240x240 px, Head
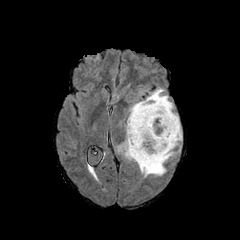
FLAIR MRI.
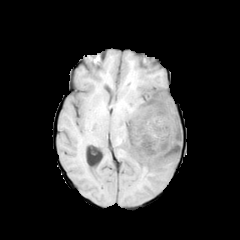
T1-weighted MRI.
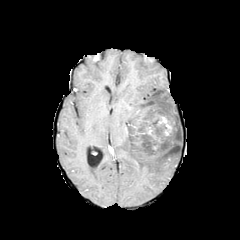
Same slice, post-contrast T1-weighted magnetic resonance.
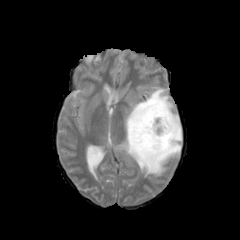
T2-weighted magnetic resonance.
The non-enhancing tumor core is located at l=126, t=96, r=179, b=161. The edema is bounded by l=116, t=87, r=181, b=176. 2 enhancing tumor regions are bounded by l=146, t=125, r=153, b=136; l=159, t=116, r=172, b=135.